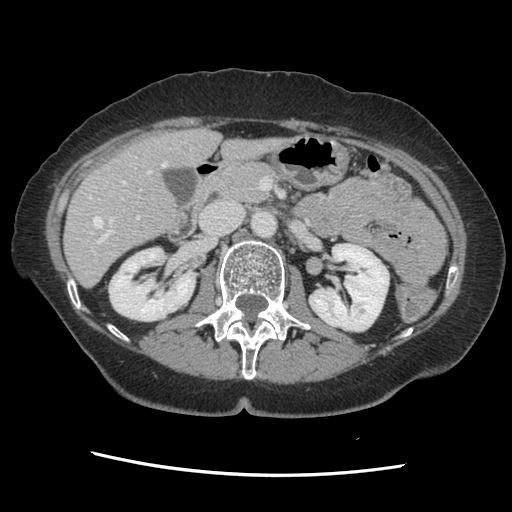

Abdomen. CT image.
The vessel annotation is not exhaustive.
<segmentation>
  <hepatic_vessel>122,181,125,183; 109,218,113,223; 148,171,151,173; 137,216,139,218; 93,217,102,227; 162,162,166,166; 89,194,90,197; 97,228,114,242</hepatic_vessel>
</segmentation>